Computed tomography, Slice 35 of 51, Field of view 429x429 mm 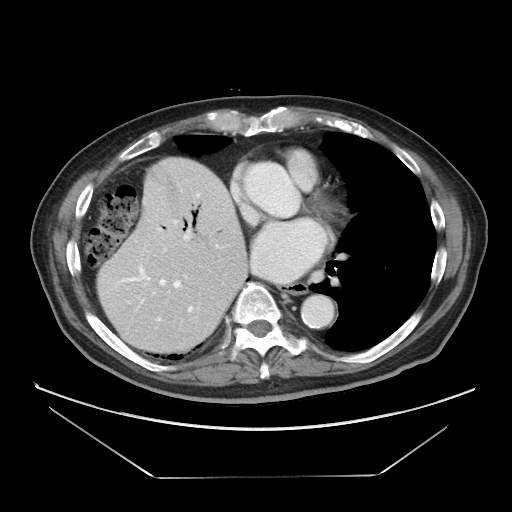
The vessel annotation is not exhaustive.
Hepatic vessel — 173 280 180 287, 188 306 192 311, 183 230 190 240, 159 278 165 285, 120 264 150 284.